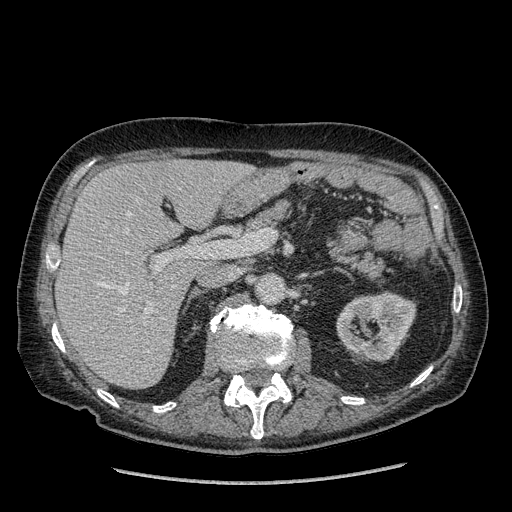

Liver; Image size 512x512; CT scan slice

- liver: 55 159 255 388
- kidney: 336 292 415 360